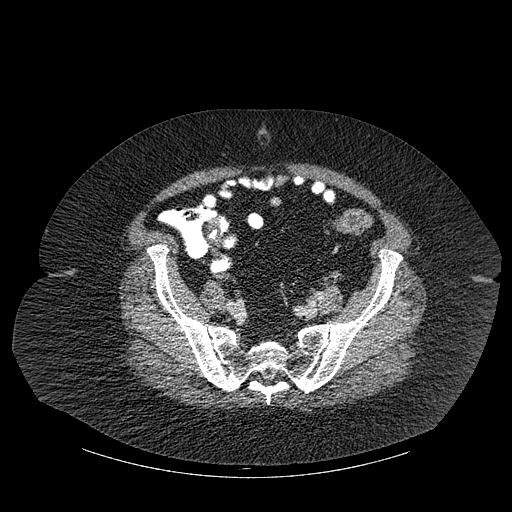
512x512; CT scan slice

Annotated regions:
• bone: left=147, top=244, right=402, bottom=392; left=249, top=381, right=288, bottom=404